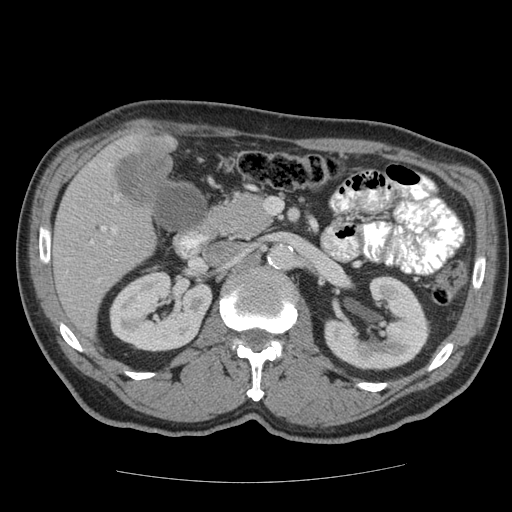

512x512 | CT scan slice | Abdomen
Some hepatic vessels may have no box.
liver_tumor:
  - bbox(115, 147, 170, 203)
hepatic_vessel:
  - bbox(114, 195, 118, 200)
  - bbox(90, 242, 92, 244)
  - bbox(98, 280, 99, 281)
  - bbox(101, 227, 105, 230)